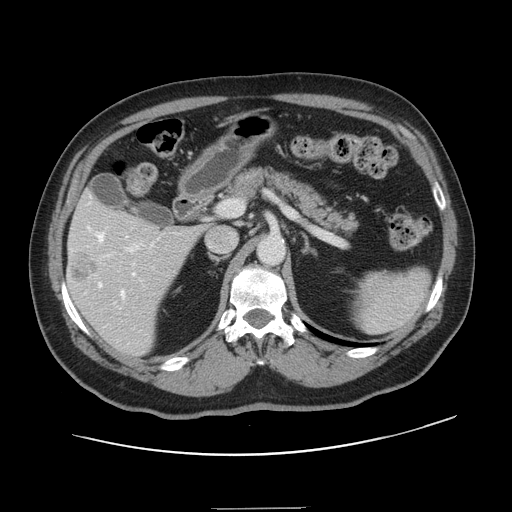 CT. 512x512.
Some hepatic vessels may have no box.
Hepatic vessel: bounding box (88,226,89,229), (121,290,124,296), (98,233,102,242), (90,196,90,199), (128,245,138,251), (89,201,90,203), (98,283,101,286), (132,273,134,275).
Liver tumor: bounding box (73,255,96,281).